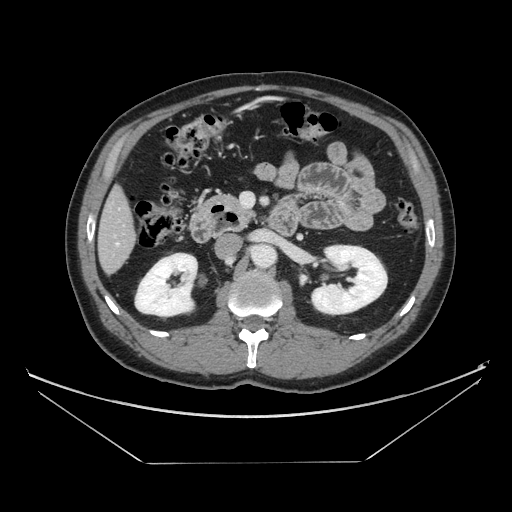

Abdomen, Computed tomography
Pancreas — [224, 196, 254, 219].